FLAIR MRI.
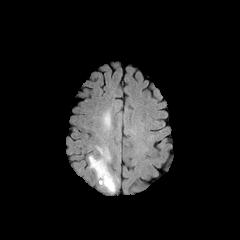
T1-weighted magnetic resonance.
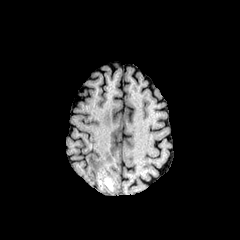
Post-contrast T1-weighted magnetic resonance.
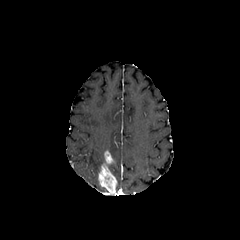
T2-weighted MR image.
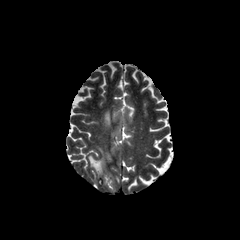
Head. 240x240 px.
The enhancing tumor is at l=98, t=150, r=117, b=193. 3 edema regions are bounded by l=88, t=155, r=94, b=168; l=100, t=109, r=111, b=131; l=94, t=146, r=108, b=164.